CT; 512x512
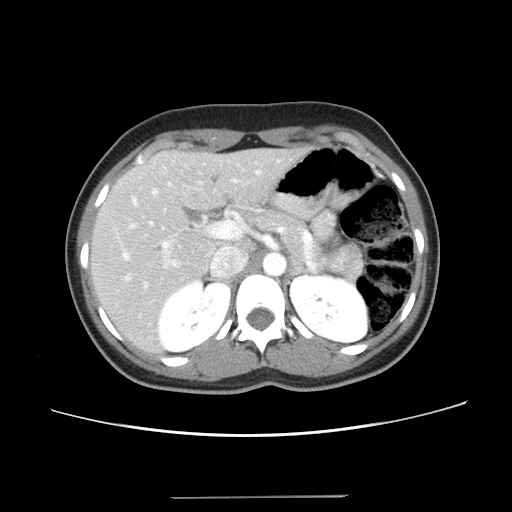

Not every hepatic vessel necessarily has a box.
Hepatic vessel: l=256, t=171, r=261, b=174; l=164, t=261, r=179, b=267; l=163, t=242, r=168, b=247; l=169, t=183, r=171, b=185; l=162, t=227, r=164, b=229; l=131, t=224, r=135, b=227; l=233, t=179, r=238, b=182; l=133, t=198, r=137, b=204; l=124, t=253, r=129, b=259; l=152, t=190, r=157, b=194; l=145, t=283, r=147, b=287; l=199, t=182, r=202, b=183; l=126, t=274, r=131, b=280; l=150, t=222, r=153, b=225.